Field of view 411x411 mm | CT slice 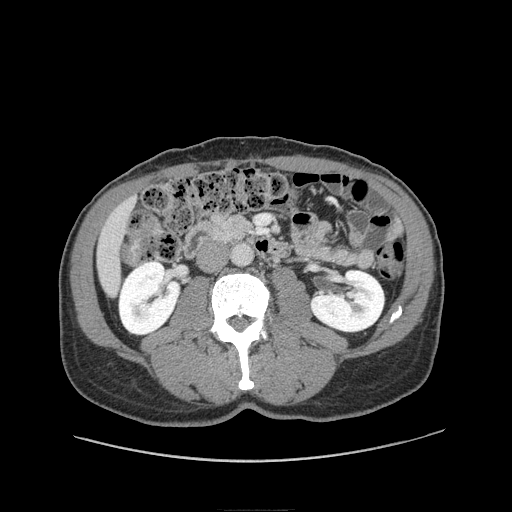 {"pancreas": ["l=213, t=215, r=251, b=241"]}